CT scan slice | Abdomen | 512x512 | Slice 66 of 141

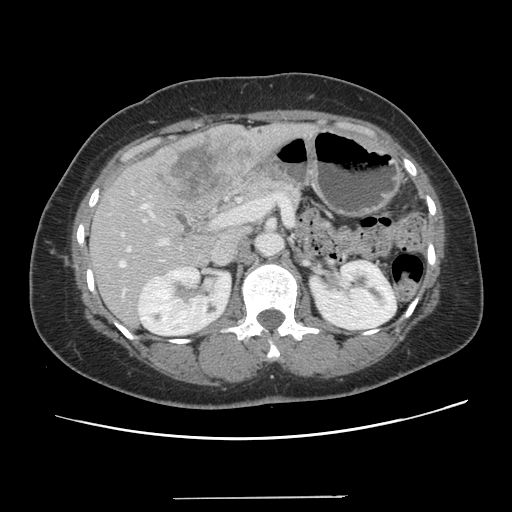 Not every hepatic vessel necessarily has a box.
hepatic vessel: [143, 219, 146, 221], [122, 289, 125, 295], [132, 191, 134, 194], [127, 247, 130, 251], [159, 238, 168, 244], [121, 233, 124, 235], [120, 261, 125, 266], [142, 204, 153, 217] | liver tumor: [152, 132, 259, 201]